CT image. 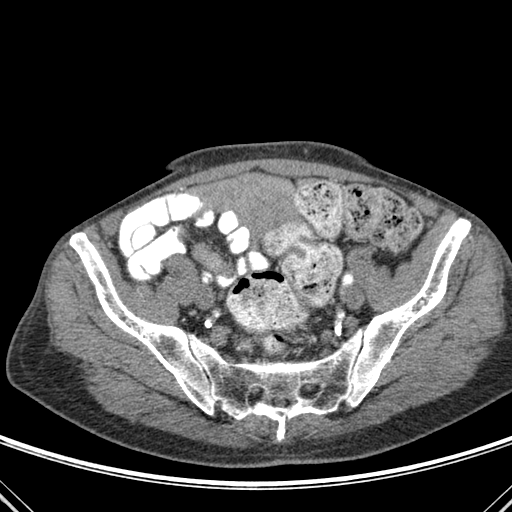

Bone = {"x1": 69, "y1": 218, "x2": 470, "y2": 440}.